FLAIR MR image.
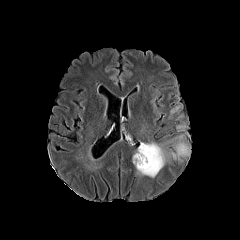
T1-weighted magnetic resonance.
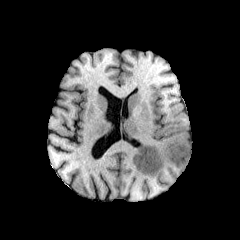
Post-contrast T1-weighted magnetic resonance.
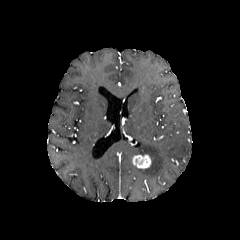
T2-weighted MR.
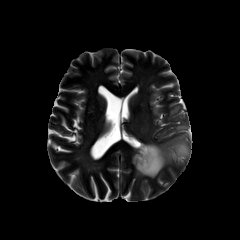
Image size 240x240
The enhancing tumor is located at 132 154 150 168. The edema is bounded by 134 135 190 177.